512x512 px | CT image | Slice index 122
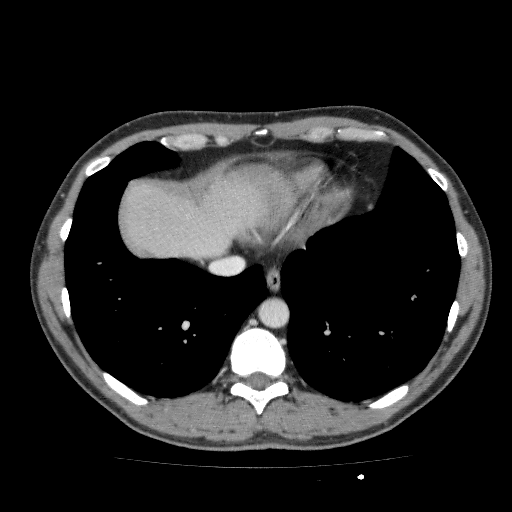
The liver is bounded by box(117, 162, 300, 258).